Slice index 400; Image size 512x512; Liver; Computed tomography

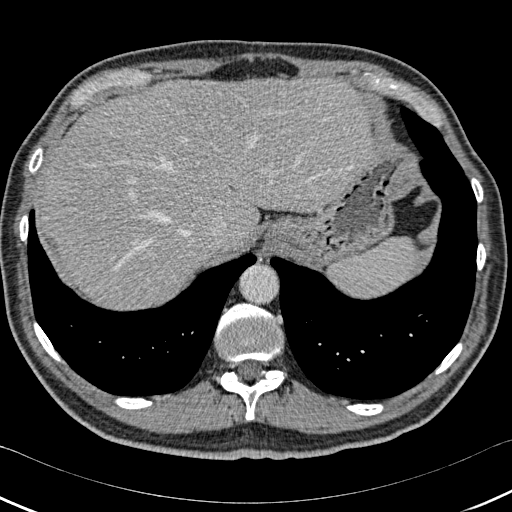 10 bone regions are bounded by {"x1": 220, "y1": 370, "x2": 283, "y2": 420}, {"x1": 435, "y1": 343, "x2": 461, "y2": 374}, {"x1": 29, "y1": 148, "x2": 42, "y2": 172}, {"x1": 34, "y1": 323, "x2": 60, "y2": 361}, {"x1": 471, "y1": 178, "x2": 482, "y2": 202}, {"x1": 477, "y1": 243, "x2": 485, "y2": 269}, {"x1": 216, "y1": 303, "x2": 281, "y2": 361}, {"x1": 115, "y1": 398, "x2": 151, "y2": 409}, {"x1": 347, "y1": 404, "x2": 382, "y2": 415}, {"x1": 19, "y1": 215, "x2": 27, "y2": 240}. The liver is at {"x1": 36, "y1": 77, "x2": 368, "y2": 309}. 2 lung regions appear at {"x1": 27, "y1": 209, "x2": 256, "y2": 396}, {"x1": 270, "y1": 104, "x2": 477, "y2": 402}.